Slice 123/155
FLAIR MR image.
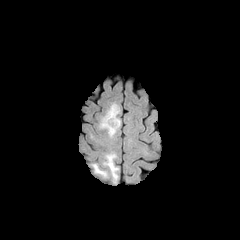
T1-weighted MR.
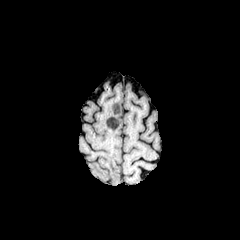
Post-contrast T1-weighted magnetic resonance.
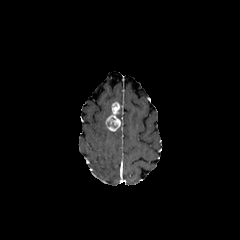
T2-weighted MR.
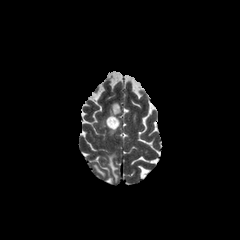
Annotated regions:
* enhancing tumor: region(105, 102, 120, 131)
* edema: region(104, 153, 118, 180); region(93, 164, 106, 175); region(98, 106, 112, 129)